Hippocampus | MR | Slice 15 of 40 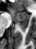

The posterior hippocampus lies within l=18, t=23, r=28, b=31. The anterior hippocampus is at l=9, t=9, r=29, b=22.